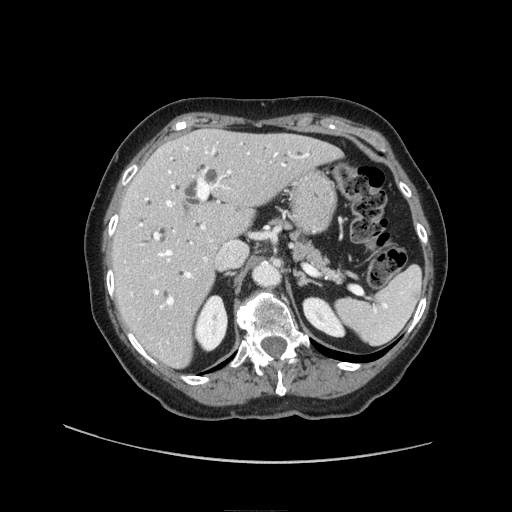

CT scan slice. Image size 512x512.
{"pancreas": ["277,220,291,229", "293,235,340,280"]}